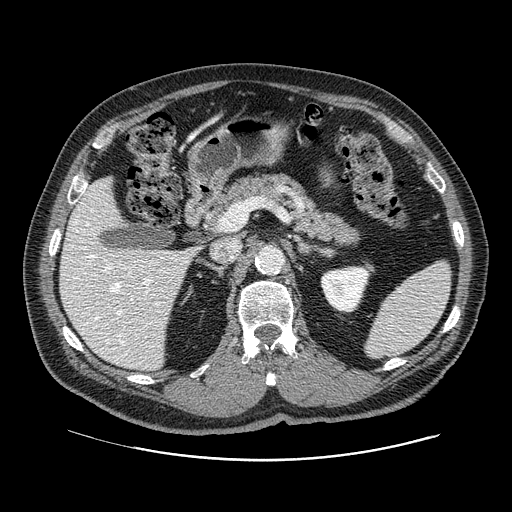 CT scan slice

{
  "pancreas": [
    "(189, 172, 361, 247)"
  ]
}